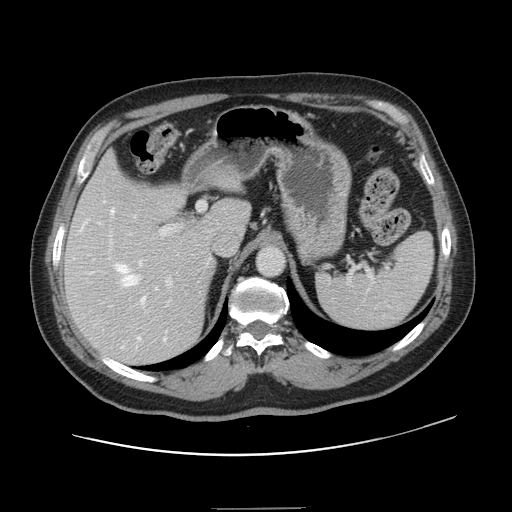 CT, Abdomen
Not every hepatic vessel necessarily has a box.
Hepatic vessel: bounding box 166,279,171,286; 82,220,87,227; 117,265,138,286; 159,229,166,235; 111,208,113,214; 137,337,140,340; 103,201,105,202; 121,346,123,347; 163,336,165,340; 140,296,145,303; 154,287,157,289; 139,261,141,265; 99,223,100,224.